Slice index 85. 240x240.
FLAIR MR image.
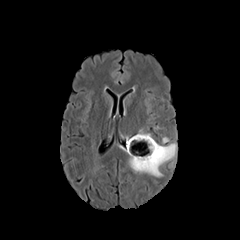
T1-weighted MRI.
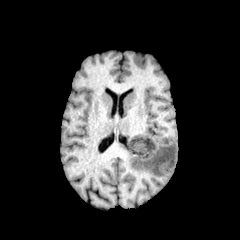
Post-contrast T1-weighted MRI.
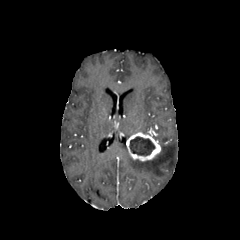
T2-weighted MR image.
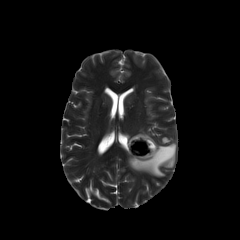
{
  "edema": [
    "bbox=[128, 143, 176, 175]"
  ],
  "enhancing_tumor": [
    "bbox=[127, 131, 161, 160]"
  ],
  "non-enhancing_tumor_core": [
    "bbox=[129, 136, 155, 156]"
  ]
}